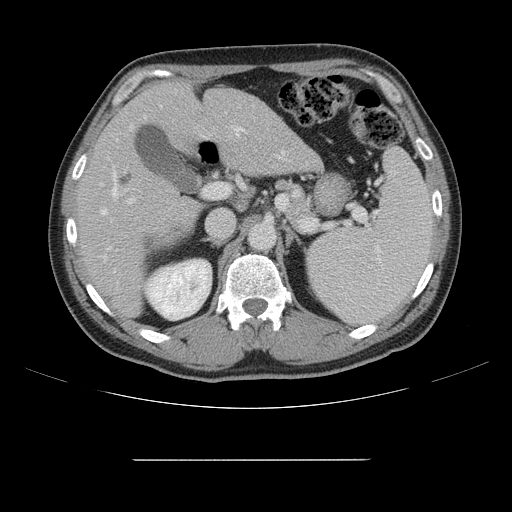 Computed tomography. 512x512. Liver.
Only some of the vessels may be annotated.
<segmentation>
  <hepatic_vessel>{"x1": 108, "y1": 248, "x2": 110, "y2": 249}, {"x1": 160, "y1": 105, "x2": 161, "y2": 107}, {"x1": 100, "y1": 184, "x2": 103, "y2": 184}, {"x1": 127, "y1": 199, "x2": 133, "y2": 203}, {"x1": 103, "y1": 256, "x2": 106, "y2": 261}, {"x1": 111, "y1": 217, "x2": 111, "y2": 221}, {"x1": 101, "y1": 209, "x2": 106, "y2": 214}, {"x1": 112, "y1": 166, "x2": 117, "y2": 196}, {"x1": 234, "y1": 127, "x2": 244, "y2": 136}, {"x1": 274, "y1": 150, "x2": 284, "y2": 158}</hepatic_vessel>
</segmentation>